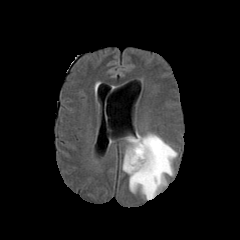
FLAIR MR image.
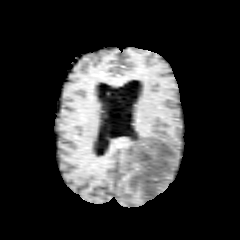
T1-weighted MRI of the same slice.
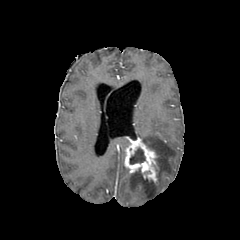
Same slice, post-contrast T1-weighted MRI.
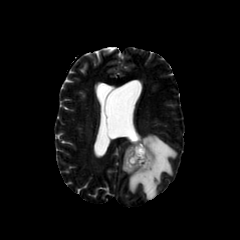
T2-weighted MRI.
Brain.
Enhancing tumor = region(124, 136, 158, 184).
Non-enhancing tumor core = region(130, 148, 144, 164).
Edema = region(122, 132, 177, 200).